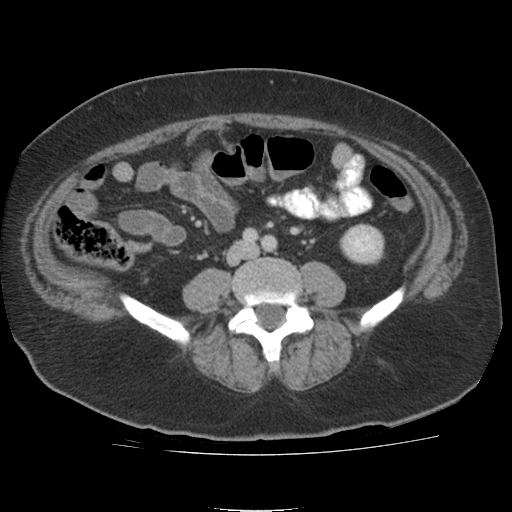 CT slice
The kidney is bounded by 343 226 381 260.